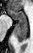 MRI | Hippocampus
Posterior hippocampus = region(15, 20, 27, 42).
Anterior hippocampus = region(8, 9, 25, 20).